Slice 22 of 127, CT scan slice, 512x512, Abdomen
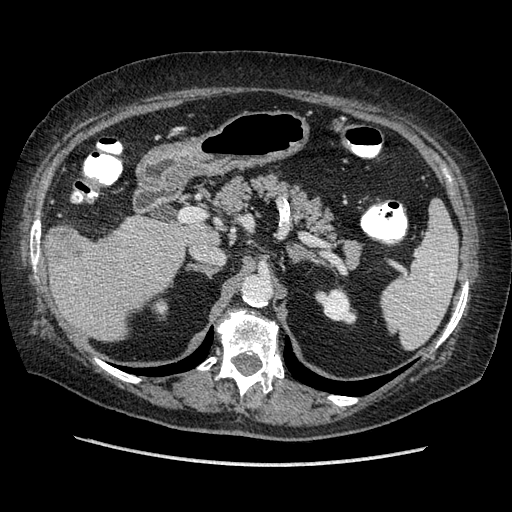

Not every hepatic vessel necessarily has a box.
Liver tumor = x1=50 y1=231 x2=88 y2=264.